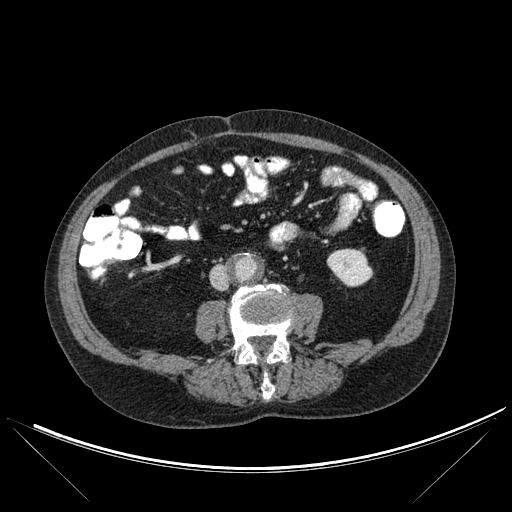

Abdomen; Computed tomography

{
  "bone": [
    "[x1=230, y1=284, x2=292, y2=398]"
  ],
  "kidney": [
    "[x1=327, y1=249, x2=371, y2=286]"
  ]
}